512x512, CT slice

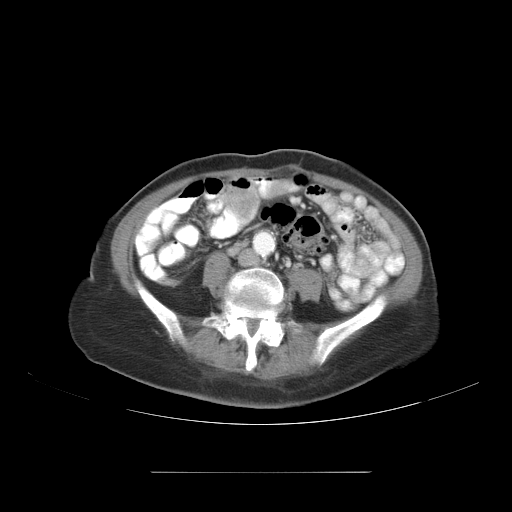 2 colon tumor regions are bounded by region(223, 186, 257, 220); region(268, 180, 286, 195).